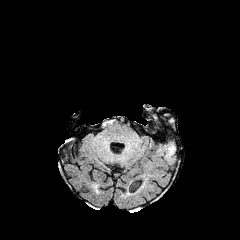
FLAIR MR image.
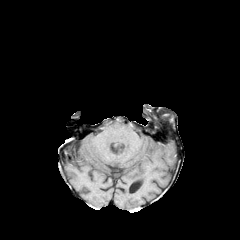
T1-weighted magnetic resonance.
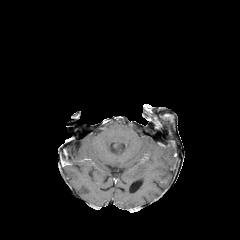
Post-contrast T1-weighted magnetic resonance.
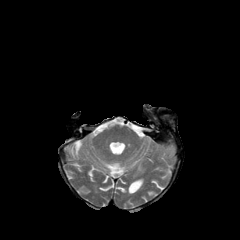
T2-weighted MR.
240x240.
{
  "edema": [
    "[164, 144, 173, 156]"
  ]
}